FLAIR magnetic resonance.
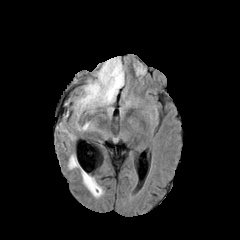
T1-weighted MR image.
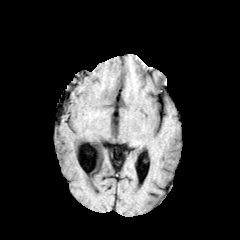
Post-contrast T1-weighted MR.
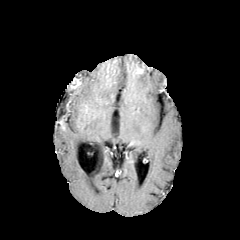
T2-weighted MR image.
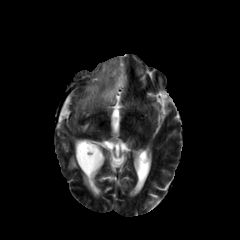
* edema: bbox(75, 58, 126, 116); bbox(80, 168, 104, 198); bbox(68, 154, 79, 169)